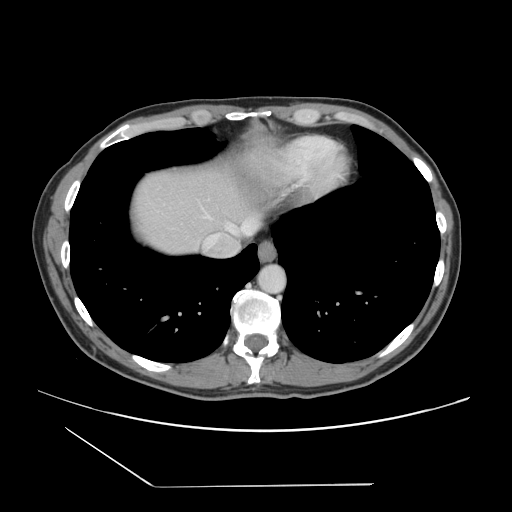 Computed tomography; Image size 512x512
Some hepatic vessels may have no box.
* hepatic vessel: (left=204, top=212, right=209, bottom=218), (left=225, top=219, right=256, bottom=234)